FLAIR MR.
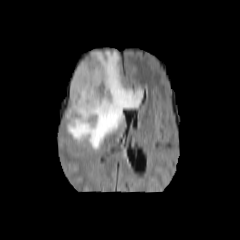
T1-weighted MR image.
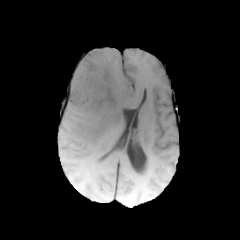
Post-contrast T1-weighted MR image.
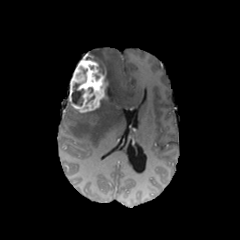
T2-weighted MR image.
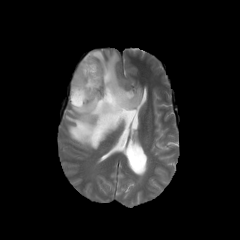
Head
The edema appears at 66, 50, 142, 149. 3 non-enhancing tumor core regions are bounded by 104, 76, 109, 98; 93, 57, 105, 74; 71, 84, 83, 106. The enhancing tumor is at 68, 53, 108, 113.